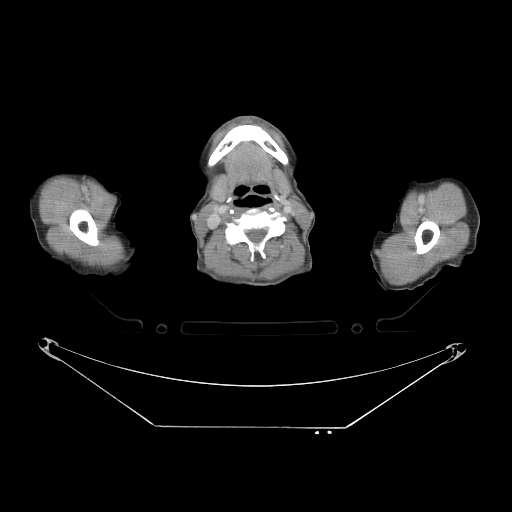

CT scan slice
4 bone regions appear at [415, 220, 439, 253], [209, 125, 287, 165], [70, 209, 98, 245], [225, 209, 284, 256].